512x512 px | CT scan slice | Slice index 41 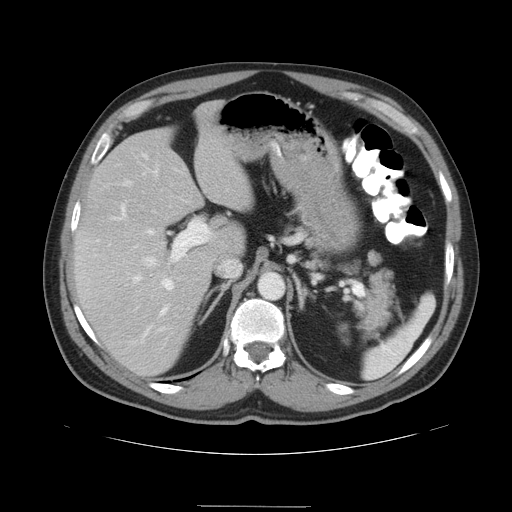

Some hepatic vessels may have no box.
Hepatic vessel at (143, 155, 147, 158), (142, 258, 156, 265), (171, 221, 211, 262), (160, 306, 168, 315), (152, 168, 158, 176), (142, 328, 150, 340), (161, 278, 173, 290), (159, 328, 165, 331), (146, 229, 154, 235), (133, 276, 141, 281), (176, 170, 178, 171), (144, 173, 145, 174), (220, 261, 236, 276), (113, 205, 125, 220), (123, 181, 131, 186).